CT scan slice
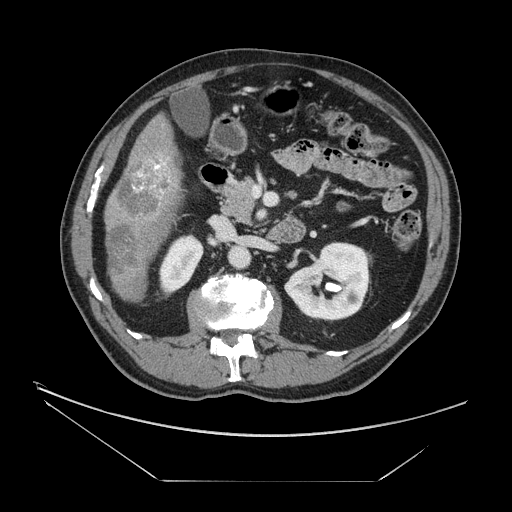
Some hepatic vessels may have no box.
Findings:
• liver tumor: box=[116, 159, 171, 221]; box=[108, 226, 138, 275]